CT; Slice 34/95

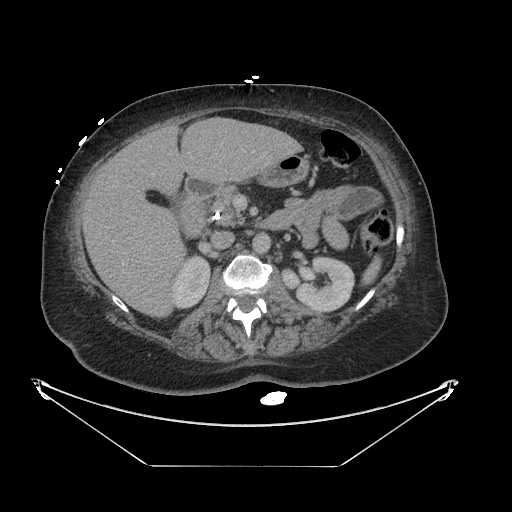

The pancreatic tumor is bounded by (219, 201, 232, 214). The pancreas lies within (212, 186, 238, 226).